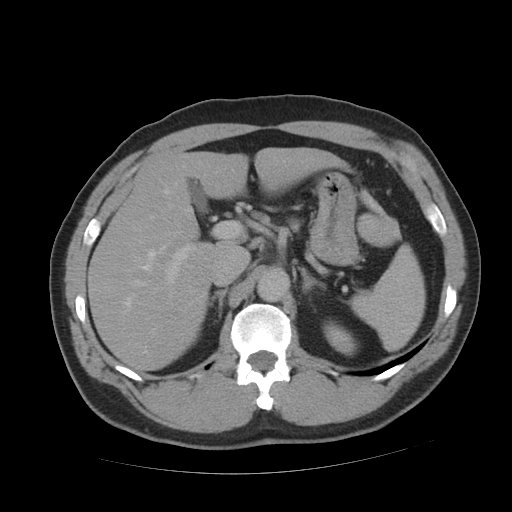

CT.
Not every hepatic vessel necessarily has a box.
Annotated regions:
• hepatic vessel: x1=149, y1=252, x2=154, y2=257; x1=143, y1=283, x2=145, y2=284; x1=125, y1=298, x2=130, y2=305; x1=166, y1=245, x2=195, y2=284; x1=166, y1=191, x2=167, y2=192; x1=170, y1=287, x2=172, y2=296; x1=128, y1=281, x2=138, y2=287; x1=139, y1=261, x2=151, y2=270
• liver tumor: x1=362, y1=218, x2=393, y2=240